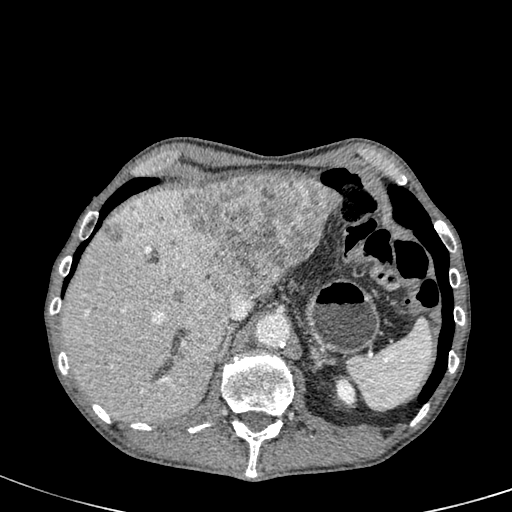 Image size 512x512. CT slice.
<segmentation>
  <liver>left=62, top=189, right=240, bottom=422</liver>
  <hepatic_lesion>left=104, top=224, right=122, bottom=241; left=173, top=291, right=182, bottom=302; left=182, top=177, right=339, bottom=297</hepatic_lesion>
  <kidney>left=329, top=373, right=362, bottom=411</kidney>
</segmentation>